CT scan slice
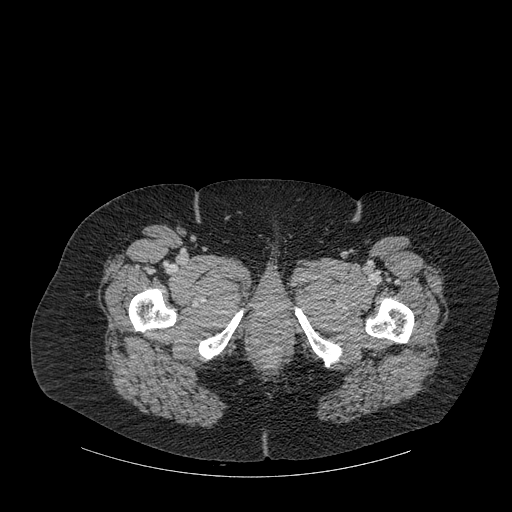
Annotated regions:
- bone: [366,298,413,342], [295,308,341,366], [199,310,242,359], [129,289,176,331]